FLAIR MR.
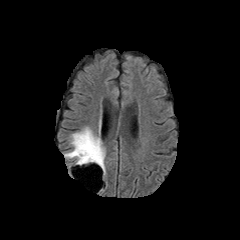
T1-weighted MR image.
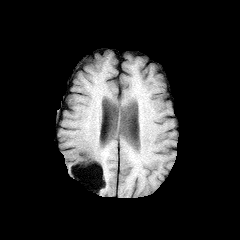
Post-contrast T1-weighted MR image.
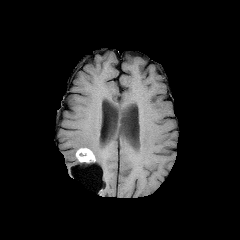
T2-weighted MR.
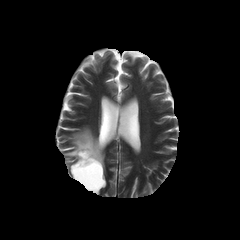
Image size 240x240.
{
  "enhancing_tumor": [
    "box=[76, 148, 95, 162]"
  ],
  "edema": [
    "box=[64, 126, 105, 179]"
  ],
  "non-enhancing_tumor_core": [
    "box=[76, 147, 103, 167]"
  ]
}